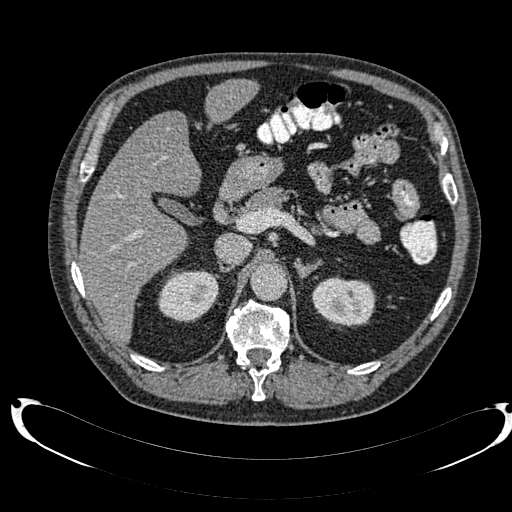
CT scan slice

<segmentation>
  <kidney>(x1=312, y1=278, x2=374, y2=325), (x1=158, y1=271, x2=218, y2=321)</kidney>
  <focal_liver_lesion>(x1=149, y1=112, x2=184, y2=140)</focal_liver_lesion>
  <liver>(x1=206, y1=79, x2=258, y2=122), (x1=80, y1=118, x2=200, y2=342)</liver>
</segmentation>